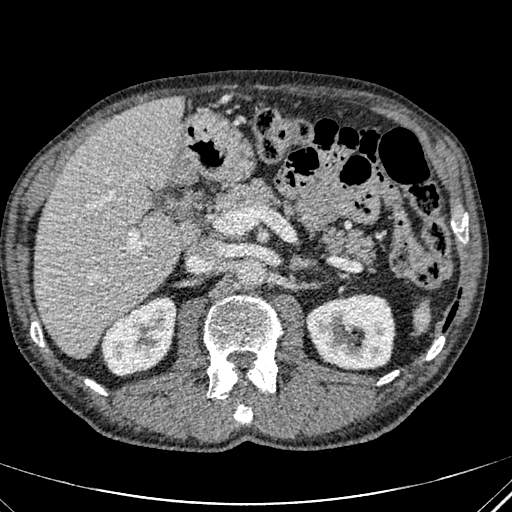 Abdomen; CT scan slice
kidney: 307:296:393:368, 102:299:175:374 | liver: 35:96:196:357